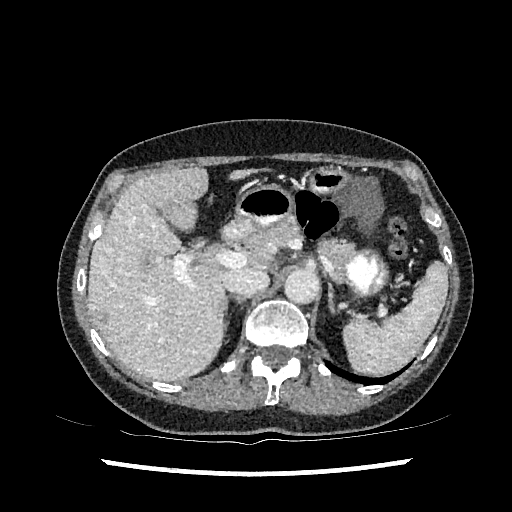 512x512, CT
Findings:
- hepatic lesion: {"x1": 93, "y1": 308, "x2": 108, "y2": 324}, {"x1": 140, "y1": 251, "x2": 154, "y2": 272}
- liver: {"x1": 232, "y1": 169, "x2": 249, "y2": 179}, {"x1": 88, "y1": 166, "x2": 224, "y2": 381}